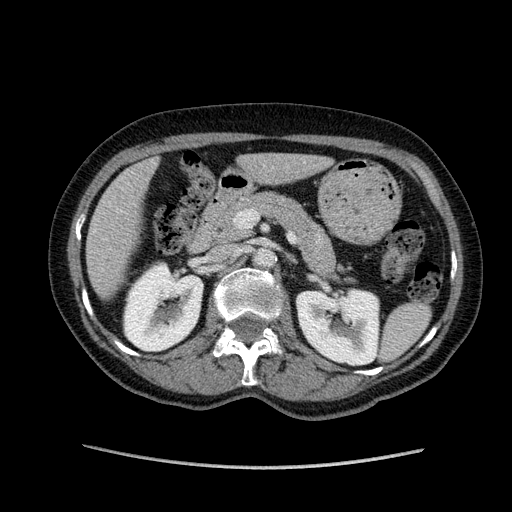 CT slice
kidney:
  - <box>125,265,202,350</box>
  - <box>297,291,378,364</box>
liver:
  - <box>85,161,154,294</box>
  - <box>241,152,323,183</box>